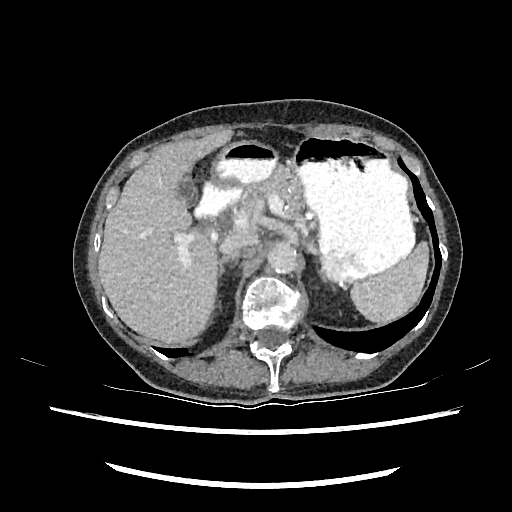

CT image.
liver:
  - <box>99,131,230,342</box>